Slice 79 of 155. 240x240.
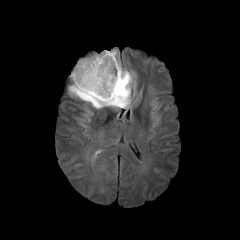
FLAIR MRI.
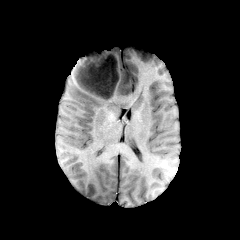
T1-weighted MR image of the same slice.
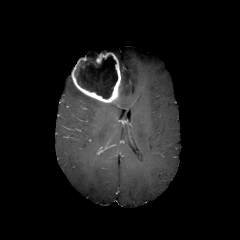
Post-contrast T1-weighted MR image.
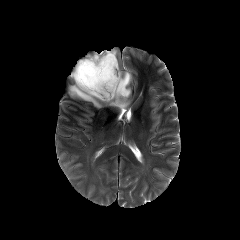
T2-weighted MRI.
non-enhancing_tumor_core:
  - (75, 54, 117, 98)
enhancing_tumor:
  - (71, 53, 120, 104)
edema:
  - (68, 48, 136, 110)